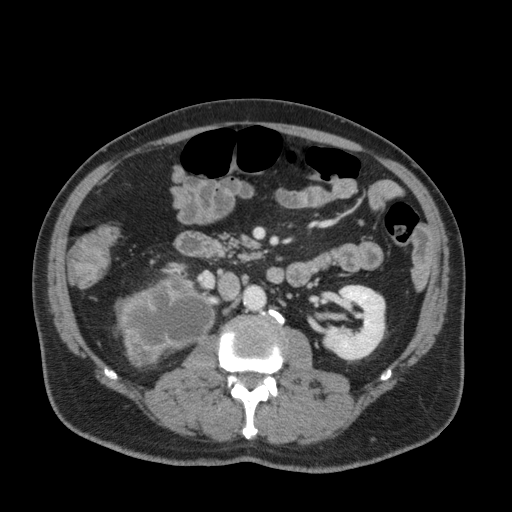
Abdomen, CT slice

Kidney: 325 286 384 358.